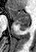 MR. 36x52.
anterior_hippocampus:
  - l=8, t=7, r=29, b=23
posterior_hippocampus:
  - l=17, t=24, r=28, b=30